Field of view 240 mm wide, 1.00 mm slice spacing, Slice 84/155
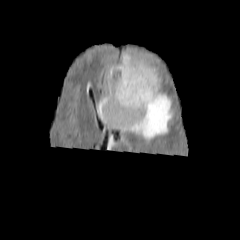
FLAIR MR image.
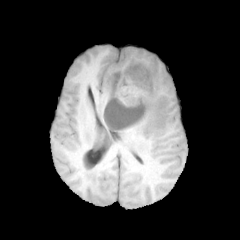
Same slice, T1-weighted MR.
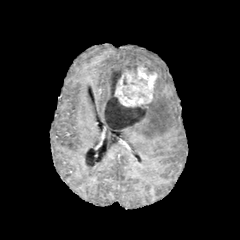
Post-contrast T1-weighted MR image.
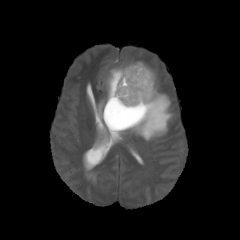
Same slice, T2-weighted MR.
3 edema regions are located at (x1=119, y1=59, x2=148, y2=67), (x1=108, y1=89, x2=175, y2=140), (x1=98, y1=98, x2=105, y2=118). The enhancing tumor is at (x1=115, y1=65, x2=156, y2=106). The non-enhancing tumor core appears at (x1=104, y1=63, x2=150, y2=129).